Slice index 79 | Brain
FLAIR MRI.
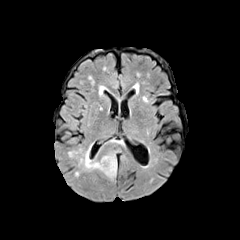
T1-weighted MR.
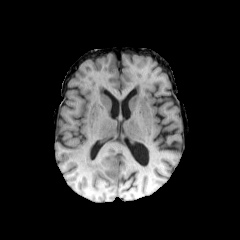
Post-contrast T1-weighted MR.
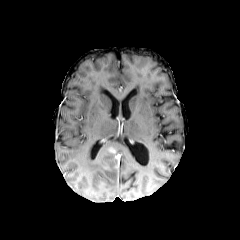
T2-weighted MR image.
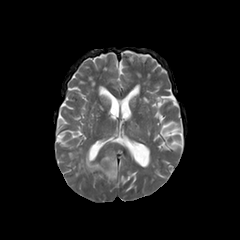
Non-enhancing tumor core = (x1=100, y1=150, x2=120, y2=171).
Enhancing tumor = (x1=115, y1=154, x2=121, y2=171).
Edema = (x1=79, y1=142, x2=116, y2=179), (x1=104, y1=138, x2=124, y2=146).